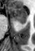

Magnetic resonance. Medial temporal lobe.
Anterior hippocampus at <bbox>8, 6, 27, 20</bbox>.
Posterior hippocampus at <bbox>18, 21, 25, 23</bbox>.